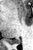

MR image. {"posterior_hippocampus": ["rect(9, 39, 20, 43)"]}